CT scan slice. 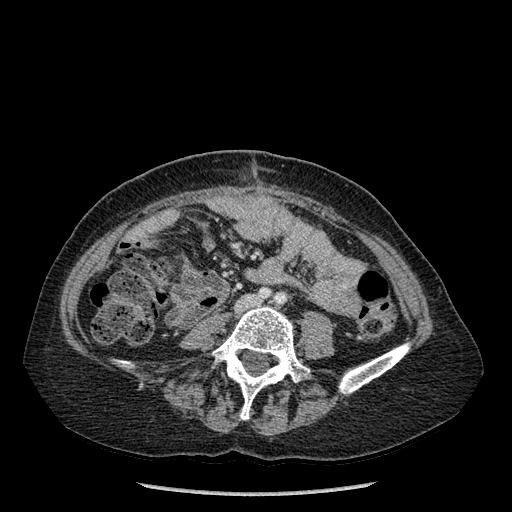

Bone: bounding box <bbox>339, 343, 410, 393</bbox>, <bbox>114, 360, 133, 367</bbox>, <bbox>212, 304, 309, 419</bbox>.